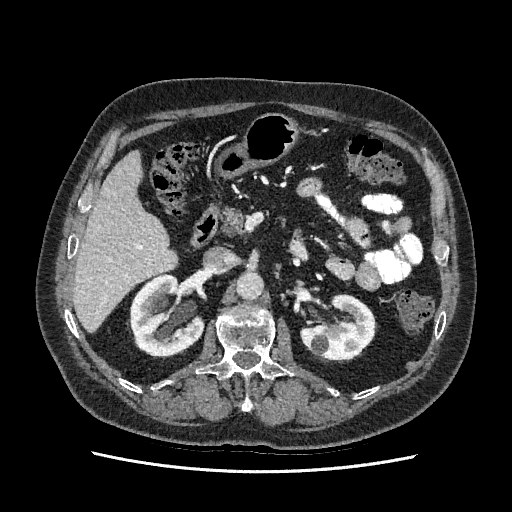
Image size 512x512. CT image. * kidney: 302:295:374:359, 131:275:203:355
* liver: 74:151:177:331